Image width 240 mm | Slice 50/155
FLAIR MRI.
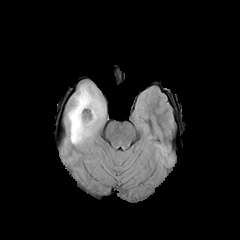
T1-weighted MR.
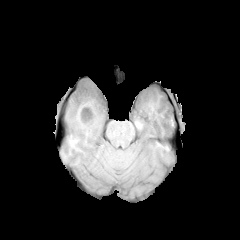
Post-contrast T1-weighted MR image.
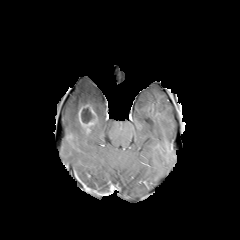
T2-weighted magnetic resonance.
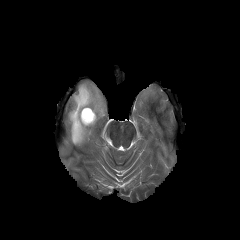
Enhancing tumor: {"x1": 79, "y1": 108, "x2": 96, "y2": 134}.
Non-enhancing tumor core: {"x1": 81, "y1": 105, "x2": 97, "y2": 123}.
Edema: {"x1": 65, "y1": 82, "x2": 106, "y2": 145}.